CT, Abdomen, 512x512 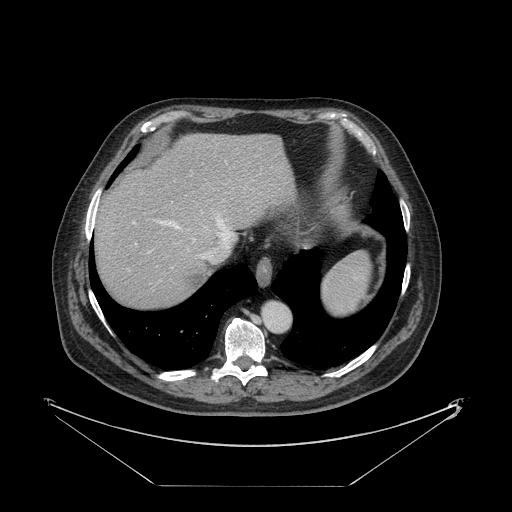

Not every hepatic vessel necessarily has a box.
2 hepatic vessel regions are located at x1=135 y1=242 x2=136 y2=243, x1=216 y1=214 x2=222 y2=227. The liver tumor is located at x1=185 y1=275 x2=201 y2=286.